Abdomen, Computed tomography, Slice 505/647
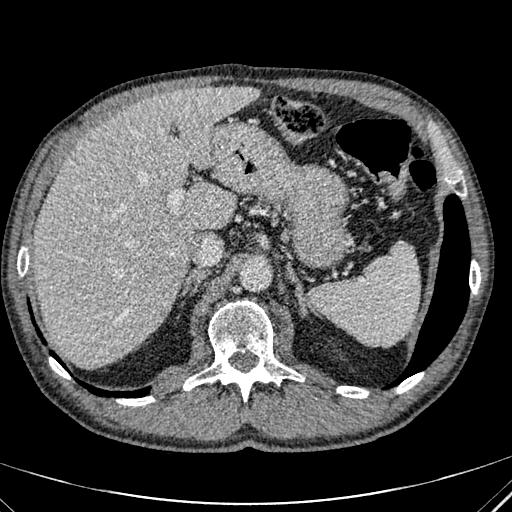 Segmented structures:
• liver: box(35, 86, 259, 366)